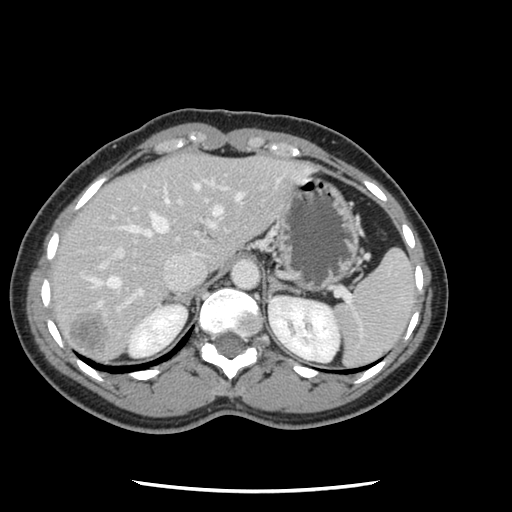

CT image, 512x512, Abdomen

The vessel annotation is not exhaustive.
hepatic_vessel:
  - (x1=128, y1=298, x2=130, y2=301)
  - (x1=113, y1=250, x2=122, y2=257)
  - (x1=164, y1=194, x2=168, y2=202)
  - (x1=194, y1=183, x2=199, y2=188)
  - (x1=207, y1=180, x2=213, y2=185)
  - (x1=120, y1=213, x2=167, y2=235)
  - (x1=235, y1=193, x2=241, y2=199)
  - (x1=208, y1=221, x2=214, y2=227)
  - (x1=135, y1=289, x2=141, y2=294)
  - (x1=85, y1=276, x2=119, y2=287)
  - (x1=178, y1=200, x2=180, y2=202)
  - (x1=100, y1=263, x2=104, y2=266)
  - (x1=212, y1=206, x2=221, y2=214)
  - (x1=222, y1=187, x2=225, y2=188)
  - (x1=98, y1=303, x2=99, y2=304)
liver_tumor:
  - (x1=70, y1=314, x2=106, y2=349)